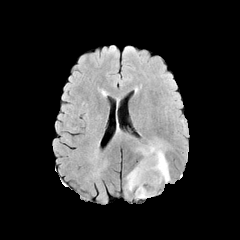
FLAIR magnetic resonance.
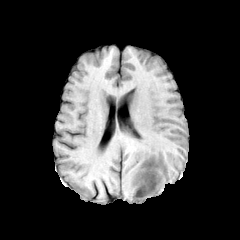
T1-weighted MRI of the same slice.
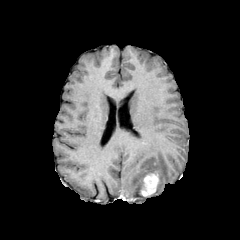
Same slice, post-contrast T1-weighted MR image.
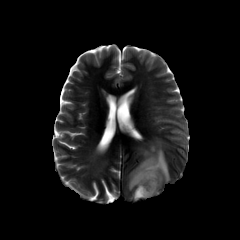
T2-weighted MRI.
240x240 px. Head.
<segmentation>
  <edema>x1=127, y1=144, x2=170, y2=199</edema>
  <enhancing_tumor>x1=139, y1=172, x2=159, y2=197</enhancing_tumor>
</segmentation>